Slice 47/87; Computed tomography 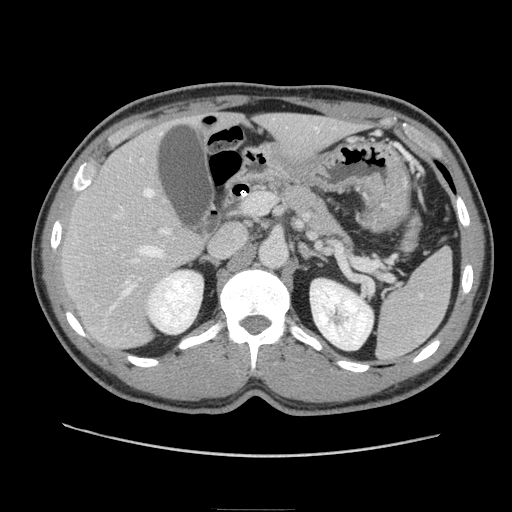 The pancreas is at {"x1": 281, "y1": 184, "x2": 352, "y2": 245}.